Image size 240x240. Image width 240 mm.
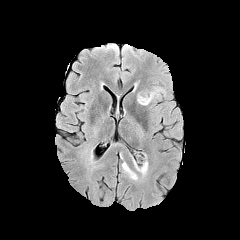
FLAIR MRI.
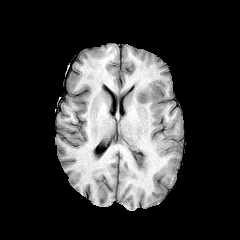
T1-weighted MR of the same slice.
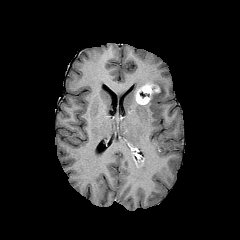
Same slice, post-contrast T1-weighted MR image.
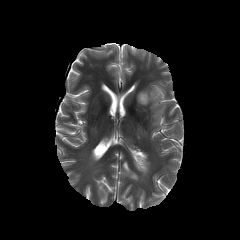
Same slice, T2-weighted magnetic resonance.
non-enhancing tumor core: [139, 91, 150, 98] | edema: [122, 161, 138, 181], [148, 82, 166, 103], [129, 152, 148, 179] | enhancing tumor: [135, 83, 153, 104]